240x240
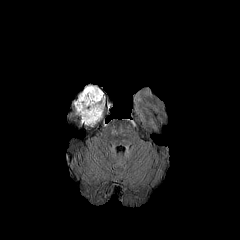
FLAIR magnetic resonance.
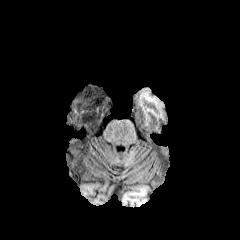
T1-weighted MRI of the same slice.
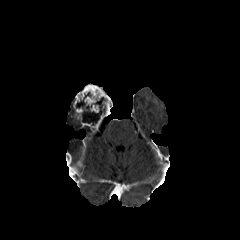
Post-contrast T1-weighted MR.
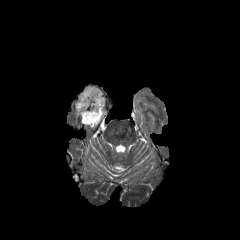
T2-weighted MRI.
non-enhancing_tumor_core:
  - (left=75, top=92, right=105, bottom=124)
  - (left=67, top=97, right=81, bottom=125)
enhancing_tumor:
  - (left=90, top=104, right=99, bottom=112)
  - (left=73, top=83, right=112, bottom=131)
  - (left=75, top=108, right=83, bottom=119)